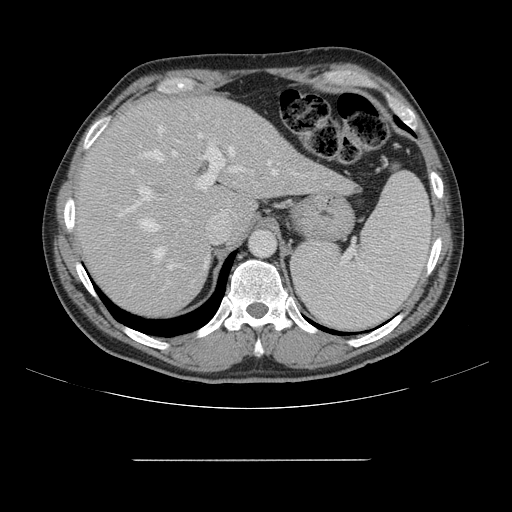
Computed tomography
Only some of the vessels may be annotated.
Findings:
- hepatic vessel (principal 15 of 18): [158, 126, 163, 134], [154, 247, 164, 257], [166, 280, 168, 284], [172, 151, 176, 156], [272, 170, 276, 174], [230, 148, 233, 155], [268, 160, 270, 164], [139, 150, 163, 162], [142, 219, 158, 231], [168, 260, 181, 269], [198, 133, 202, 137], [139, 187, 151, 200], [229, 166, 243, 171], [118, 200, 139, 216], [196, 147, 223, 191]